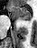 Image size 37x48 | MRI slice | Hippocampus
Annotated regions:
- anterior hippocampus: rect(10, 6, 30, 20)